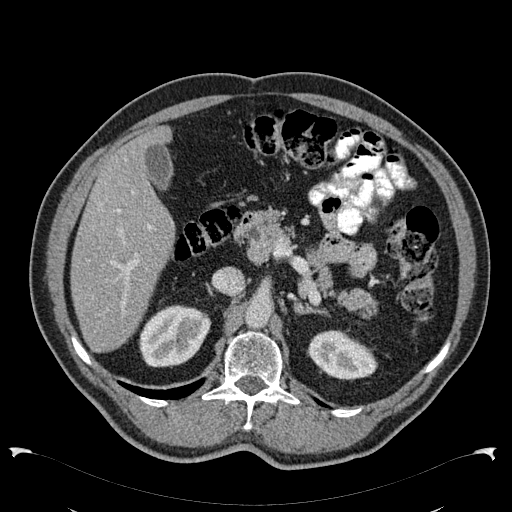
Computed tomography; Liver; 512x512 px
<segmentation>
  <kidney>l=308, t=330, r=377, b=379; l=140, t=305, r=210, b=366</kidney>
  <liver>l=72, t=126, r=174, b=352</liver>
</segmentation>